Image width 440 mm, 512x512, Abdomen, CT scan slice, Slice 52 of 55

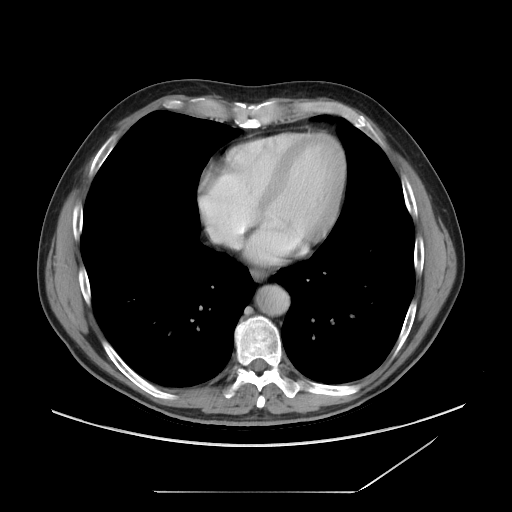

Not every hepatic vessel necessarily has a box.
{"hepatic_vessel": ["l=208, t=212, r=227, b=236"]}